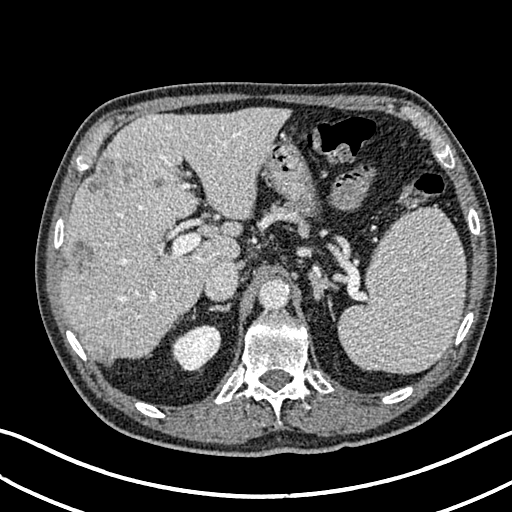
CT image | 512x512

The liver is at box(63, 107, 289, 364). The kidney lies within box(174, 326, 220, 370). 4 hepatic lesion regions are bounded by box(154, 178, 164, 187); box(102, 348, 111, 357); box(86, 156, 147, 193); box(73, 239, 94, 275).